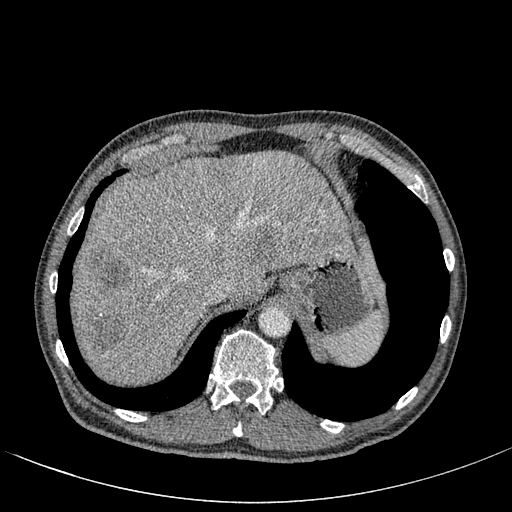 Image size 512x512. Computed tomography.
The liver appears at (left=74, top=149, right=352, bottom=383). 6 liver lesion regions are bounded by (left=251, top=228, right=281, bottom=263), (left=210, top=159, right=231, bottom=181), (left=289, top=207, right=305, bottom=222), (left=80, top=307, right=126, bottom=352), (left=318, top=196, right=327, bottom=208), (left=88, top=247, right=129, bottom=295).